CT image 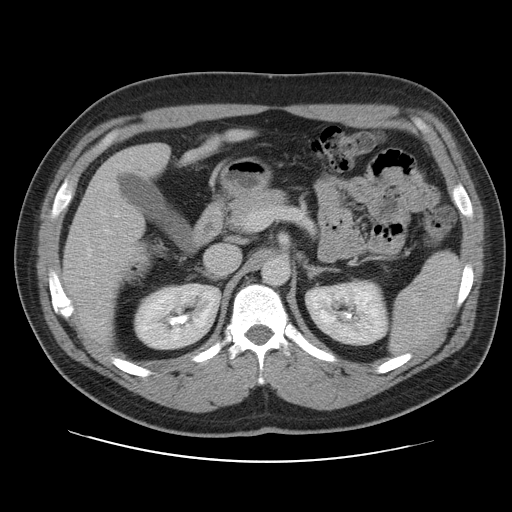
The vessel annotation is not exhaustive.
6 hepatic vessel regions are bounded by [80, 314, 81, 316], [115, 214, 118, 216], [100, 209, 103, 213], [91, 281, 93, 285], [87, 247, 90, 250], [105, 229, 108, 233].